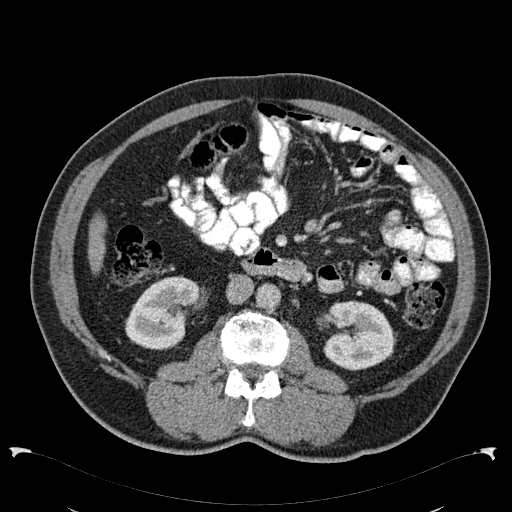
Computed tomography | Liver
The liver is located at (x1=89, y1=212, x2=105, y2=275). 2 kidney regions are bounded by (x1=125, y1=277, x2=198, y2=349), (x1=324, y1=301, x2=394, y2=369).